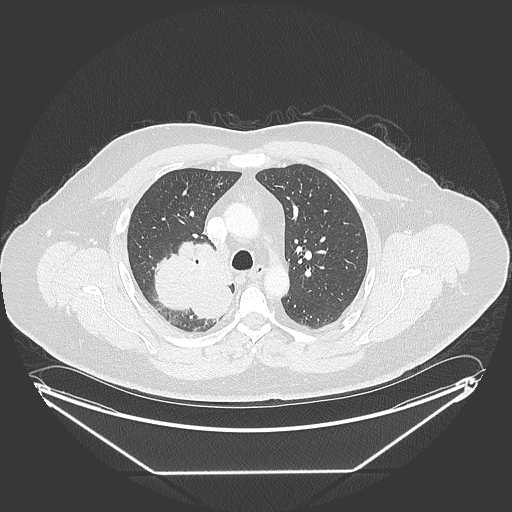 CT
The lung tumor is located at <box>155,241,232,321</box>.